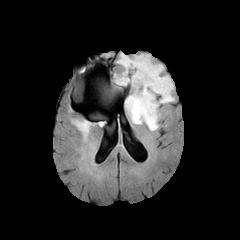
FLAIR MR image.
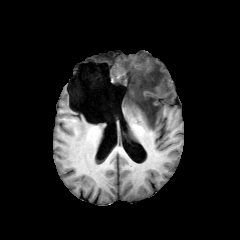
T1-weighted MRI.
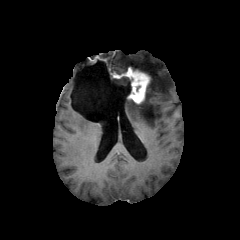
Post-contrast T1-weighted magnetic resonance of the same slice.
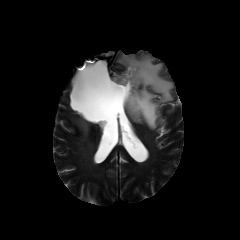
Same slice, T2-weighted MRI.
240x240
Non-enhancing tumor core: bounding box (128, 76, 155, 121), (114, 76, 131, 95).
Enhancing tumor: bounding box (114, 67, 149, 103).
Edema: bounding box (117, 54, 174, 130), (112, 78, 127, 85).